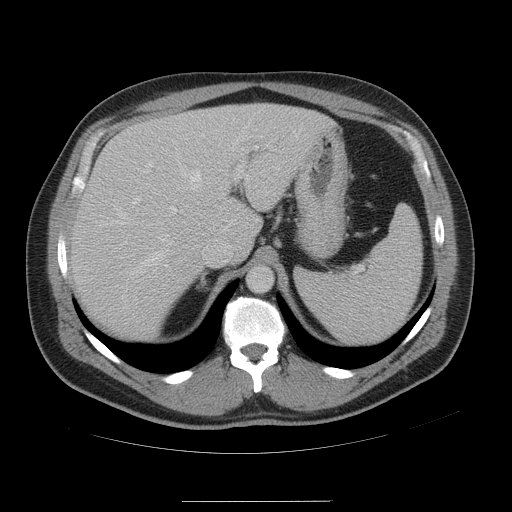 Abdomen; Computed tomography

Annotated regions:
• spleen: (296,206,421,345)